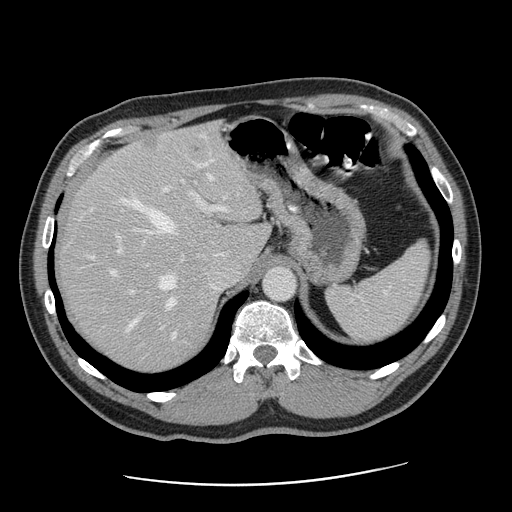
512x512 px. CT. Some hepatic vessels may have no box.
<segmentation partial="true">
  <hepatic_vessel shown="15" total="18"><bbox>125, 321, 135, 331</bbox>, <bbox>119, 238, 122, 251</bbox>, <bbox>190, 192, 225, 212</bbox>, <bbox>172, 333, 175, 338</bbox>, <bbox>110, 269, 115, 273</bbox>, <bbox>197, 164, 199, 167</bbox>, <bbox>130, 290, 133, 292</bbox>, <bbox>201, 134, 205, 136</bbox>, <bbox>208, 174, 213, 179</bbox>, <bbox>167, 298, 175, 308</bbox>, <bbox>119, 198, 174, 230</bbox>, <bbox>202, 244, 246, 283</bbox>, <bbox>165, 187, 170, 190</bbox>, <bbox>159, 275, 175, 288</bbox>, <bbox>91, 256, 95, 258</bbox></hepatic_vessel>
  <liver_tumor><bbox>139, 135, 160, 151</bbox>, <bbox>188, 144, 202, 155</bbox></liver_tumor>
</segmentation>